FLAIR magnetic resonance.
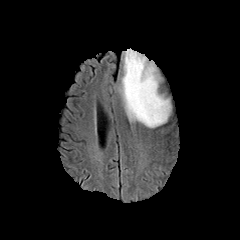
T1-weighted MRI.
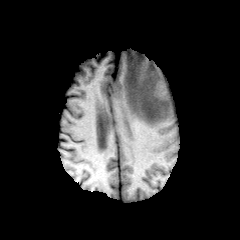
Post-contrast T1-weighted magnetic resonance.
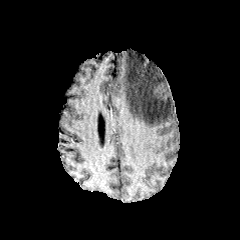
T2-weighted MR.
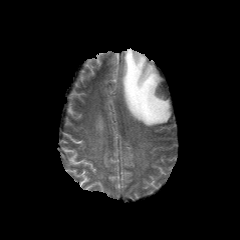
Head.
Annotated regions:
• edema: (120, 48, 170, 128)